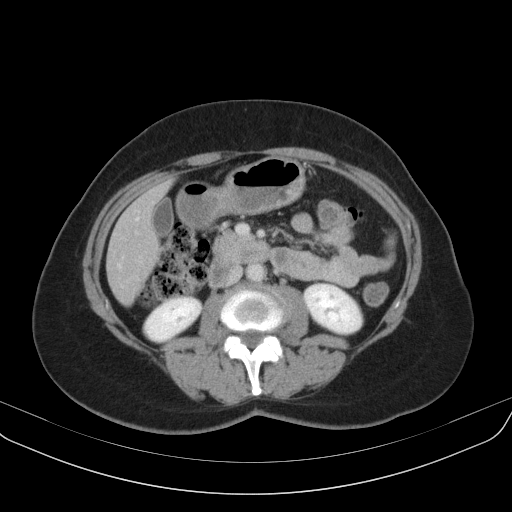

CT image; Image size 512x512
The pancreas is located at box(212, 229, 266, 273).